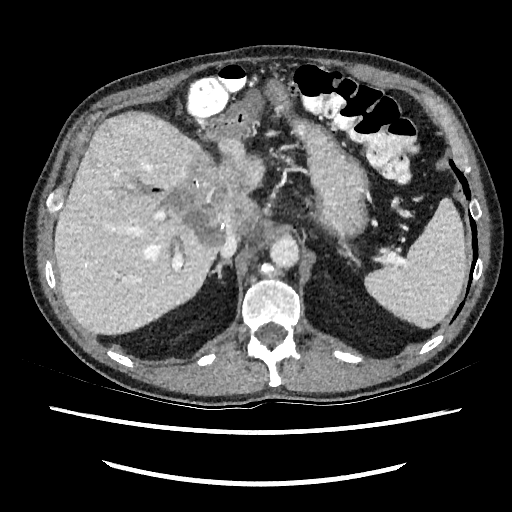

CT scan slice, Abdomen
Liver: (193,178,199,186), (235,201,258,236), (54,111,220,333), (219,138,264,199).
Focal liver lesion: (159,151,257,245).